Head, Field of view 240 mm wide, 1.00 mm slice spacing
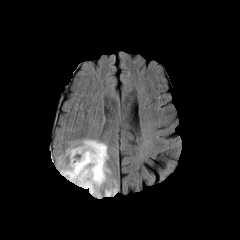
FLAIR magnetic resonance.
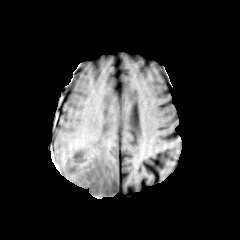
T1-weighted MR image.
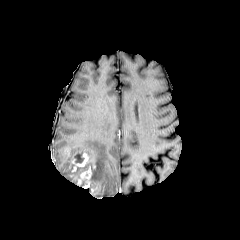
Post-contrast T1-weighted MRI of the same slice.
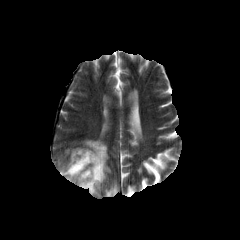
Same slice, T2-weighted MR.
{
  "edema": [
    {"x1": 60, "y1": 140, "x2": 117, "y2": 196}
  ],
  "enhancing_tumor": [
    {"x1": 77, "y1": 167, "x2": 97, "y2": 193},
    {"x1": 70, "y1": 152, "x2": 89, "y2": 173}
  ]
}